240x240 | Image width 240 mm
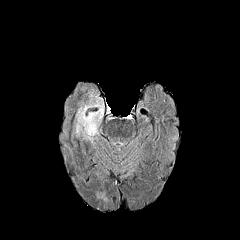
FLAIR MR.
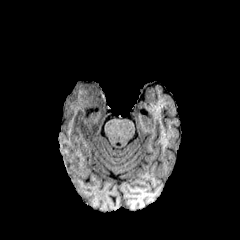
T1-weighted MR.
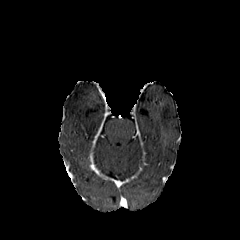
Post-contrast T1-weighted magnetic resonance.
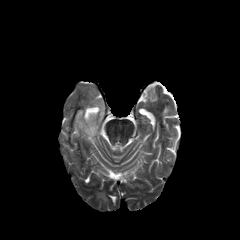
Same slice, T2-weighted magnetic resonance.
<segmentation>
  <edema>[75,104,104,140]</edema>
</segmentation>